FLAIR MR.
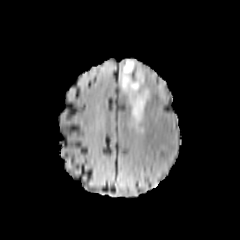
T1-weighted MR image.
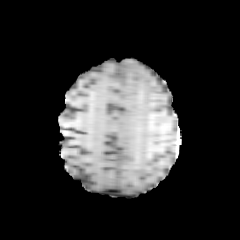
Post-contrast T1-weighted MR.
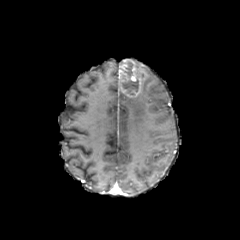
T2-weighted MRI.
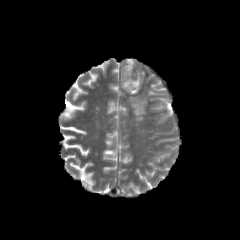
Brain. 240x240.
2 edema regions are located at 137,63,146,83; 129,88,149,119. 2 non-enhancing tumor core regions are bounded by 121,79,139,95; 125,62,132,77. The enhancing tumor is at 119,59,141,96.